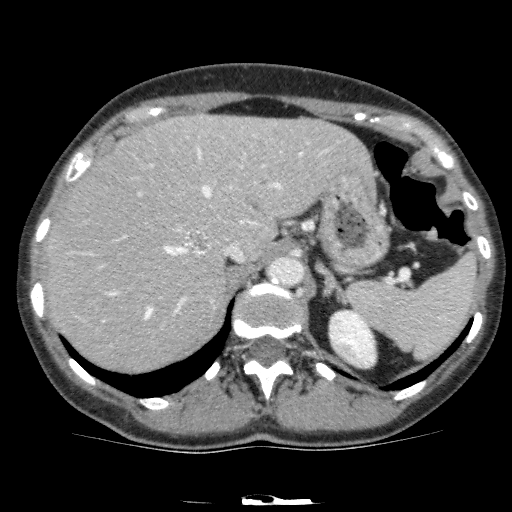

CT slice

Segmented structures:
* hepatic lesion: [x1=184, y1=230, x2=211, y2=254], [x1=255, y1=136, x2=268, y2=147]
* liver: [x1=45, y1=114, x2=377, y2=370]
* kidney: [x1=330, y1=311, x2=374, y2=367]